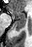

32x47 | MR image
Posterior hippocampus at box=[15, 20, 25, 30].
Anterior hippocampus at box=[9, 8, 25, 19].